CT | Liver

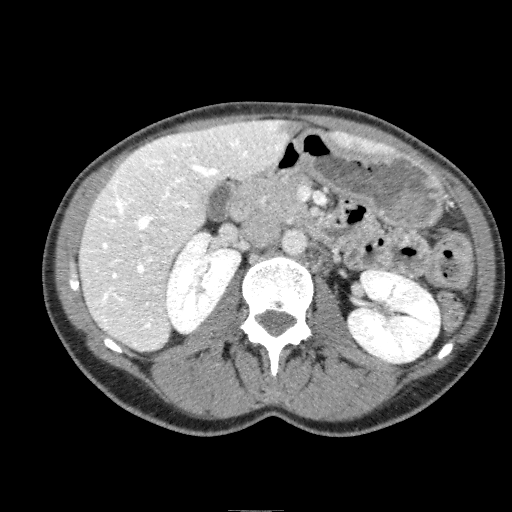
<segmentation>
  <kidney>l=348, t=271, r=439, b=362; l=166, t=233, r=240, b=332</kidney>
  <hepatic_lesion>l=277, t=121, r=301, b=138</hepatic_lesion>
  <liver>l=327, t=131, r=394, b=153; l=79, t=119, r=289, b=351; l=292, t=121, r=306, b=128</liver>
</segmentation>